Liver, Computed tomography 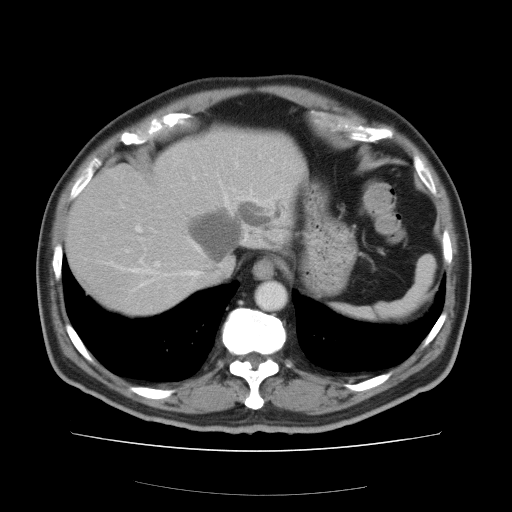

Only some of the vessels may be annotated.
hepatic_vessel:
  - box(223, 192, 231, 209)
  - box(107, 261, 117, 266)
  - box(186, 238, 200, 252)
  - box(139, 282, 144, 285)
  - box(186, 270, 199, 287)
  - box(219, 181, 220, 183)
  - box(130, 267, 141, 271)